Slice index 90.
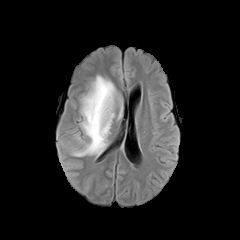
FLAIR MR.
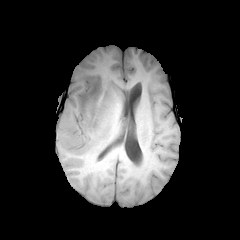
T1-weighted MR of the same slice.
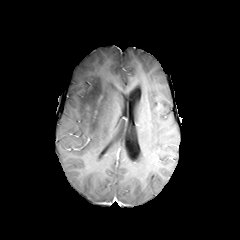
Post-contrast T1-weighted magnetic resonance.
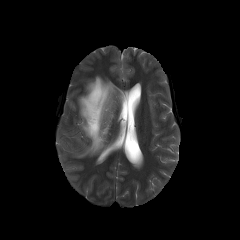
T2-weighted magnetic resonance.
The edema is bounded by 72 75 116 156.